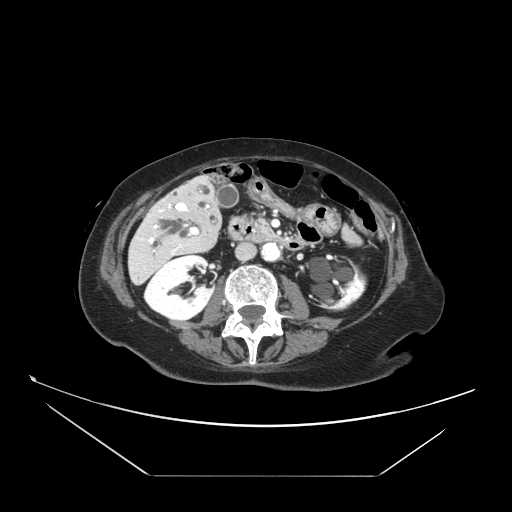
CT
pancreas: l=254, t=218, r=276, b=238